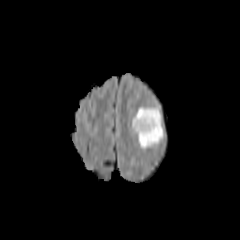
FLAIR MR.
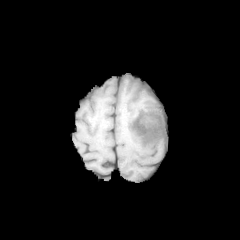
T1-weighted MR.
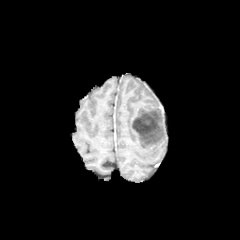
Same slice, post-contrast T1-weighted MR image.
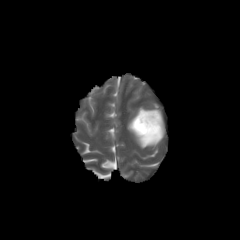
T2-weighted MR image.
Head
The non-enhancing tumor core is at left=133, top=114, right=157, bottom=134. The edema is located at left=128, top=106, right=166, bottom=148.